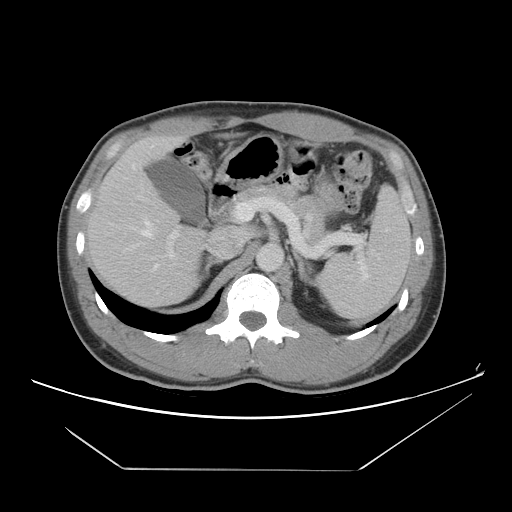 Computed tomography, Abdomen
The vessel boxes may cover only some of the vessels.
Annotated regions:
- hepatic vessel: (left=167, top=242, right=174, bottom=257), (left=167, top=230, right=178, bottom=239), (left=141, top=221, right=152, bottom=237), (left=134, top=244, right=138, bottom=246), (left=153, top=264, right=158, bottom=269)